Image size 240x240. Brain. Slice index 85.
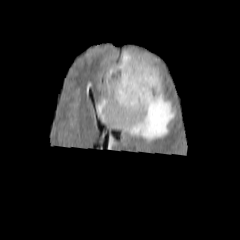
FLAIR MR image.
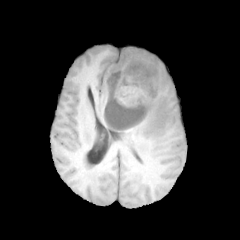
T1-weighted MR.
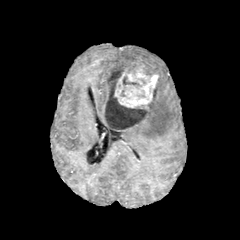
Post-contrast T1-weighted MR.
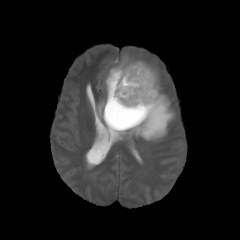
T2-weighted MRI.
Edema: bounding box 117, 52, 158, 73; 99, 82, 176, 140.
Non-enhancing tumor core: bounding box 104, 64, 157, 129; 122, 76, 141, 88.
Enhancing tumor: bounding box 115, 66, 158, 108.